240x240 px
FLAIR magnetic resonance.
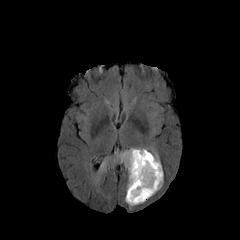
T1-weighted MR.
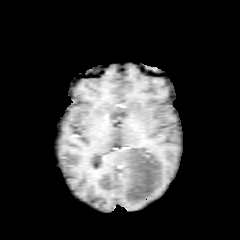
Post-contrast T1-weighted magnetic resonance.
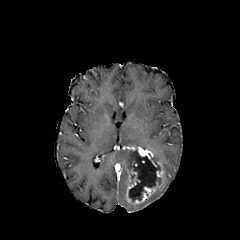
T2-weighted MR image.
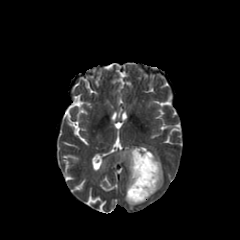
edema:
  - box=[114, 149, 134, 162]
  - box=[142, 147, 163, 198]
  - box=[100, 159, 106, 170]
  - box=[124, 171, 138, 207]
enhancing_tumor:
  - box=[126, 171, 140, 201]
  - box=[135, 181, 159, 203]
  - box=[125, 147, 159, 166]
non-enhancing_tumor_core:
  - box=[124, 150, 160, 204]